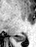 MR image. 36x47. Hippocampus.
{
  "posterior_hippocampus": [
    "bbox(13, 34, 26, 40)"
  ]
}